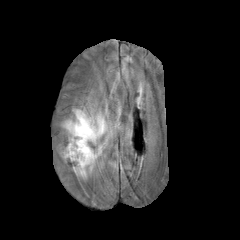
FLAIR magnetic resonance.
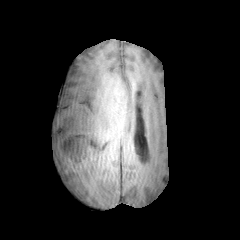
T1-weighted MR.
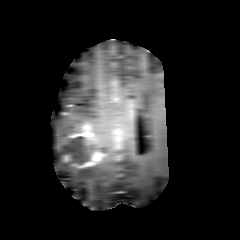
Same slice, post-contrast T1-weighted MR image.
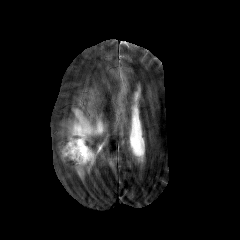
T2-weighted MR.
Image size 240x240.
The non-enhancing tumor core is bounded by (left=60, top=136, right=102, bottom=168). 2 edema regions are located at (left=73, top=168, right=86, bottom=177), (left=62, top=108, right=107, bottom=139). 2 enhancing tumor regions are bounded by (left=80, top=151, right=102, bottom=167), (left=70, top=123, right=98, bottom=143).